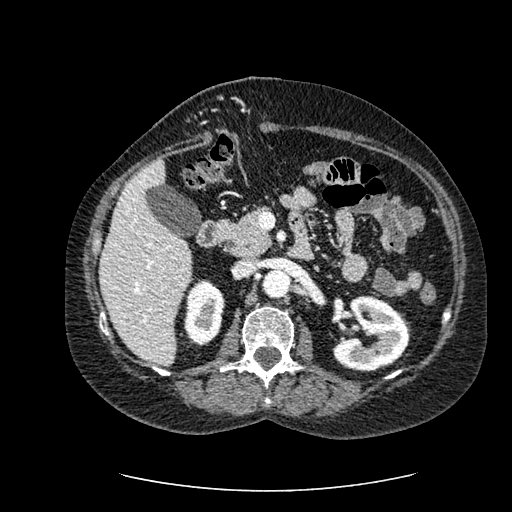 Abdomen, CT scan slice, 512x512 px

Kidney: [185,281,223,344], [333,297,408,370].
Liver: [99,157,189,364].